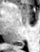
Image size 40x52; MR; Medial temporal lobe

Segmented structures:
• posterior hippocampus: box=[17, 43, 24, 46]